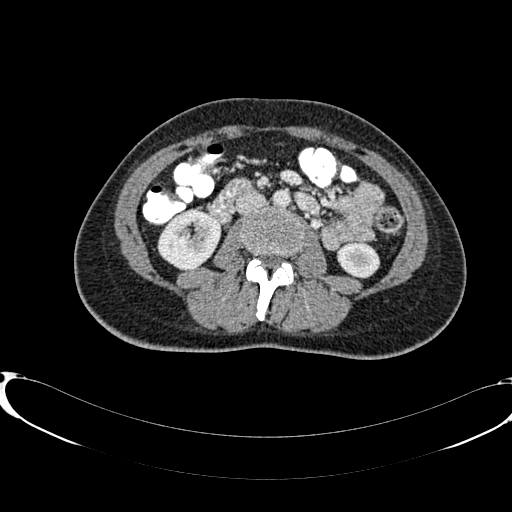
CT slice, Image size 512x512

2 kidney regions are located at region(339, 244, 378, 276); region(159, 211, 219, 268).